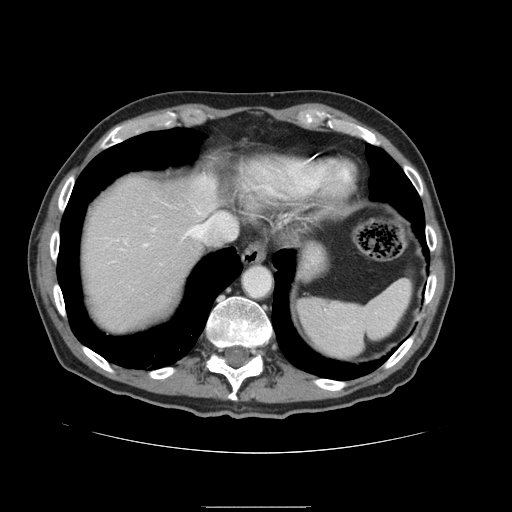 Image size 512x512 | CT slice | Liver

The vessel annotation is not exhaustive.
Hepatic vessel — box=[143, 244, 145, 245]; box=[184, 214, 238, 242].